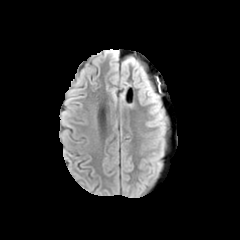
FLAIR magnetic resonance.
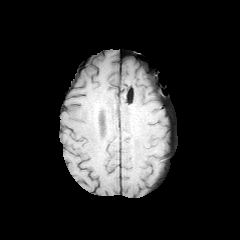
Same slice, T1-weighted MRI.
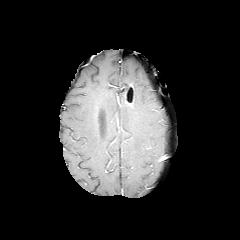
Same slice, post-contrast T1-weighted MRI.
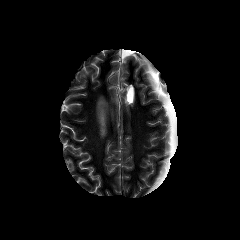
T2-weighted MR image of the same slice.
Edema = (x1=142, y1=72, x2=160, y2=102), (x1=150, y1=112, x2=164, y2=133), (x1=151, y1=102, x2=161, y2=113).